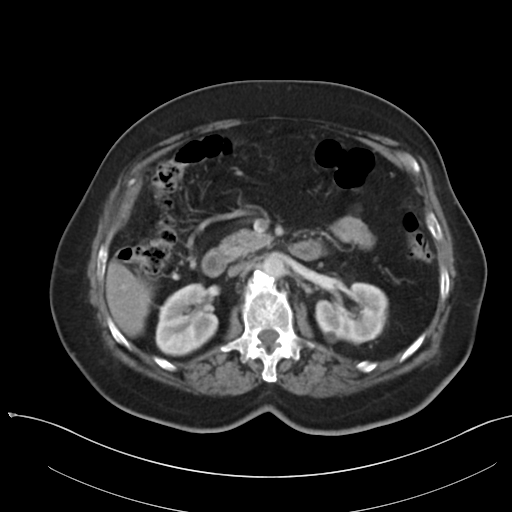

Liver, CT
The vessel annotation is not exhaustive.
hepatic vessel: x1=121 y1=285 x2=125 y2=289